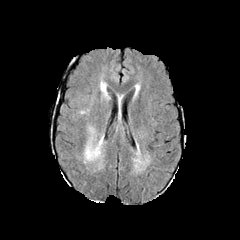
FLAIR MR image.
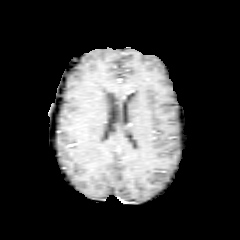
Same slice, T1-weighted MRI.
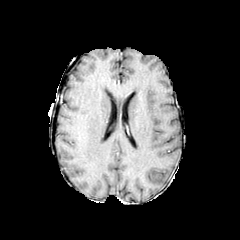
Post-contrast T1-weighted MRI.
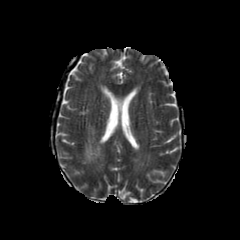
T2-weighted magnetic resonance.
240x240 px | Brain
Edema = 85:136:103:160.